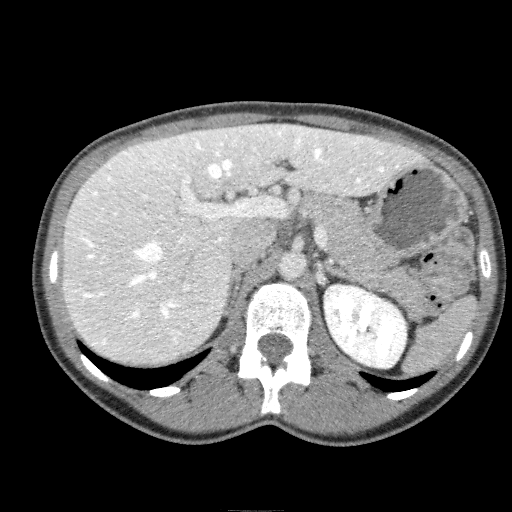
CT scan slice | Liver
Liver — (62,122,430,363).
Kidney — (324,285,406,367).